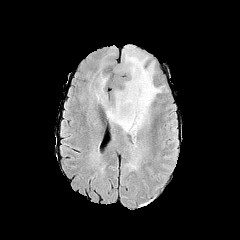
FLAIR magnetic resonance.
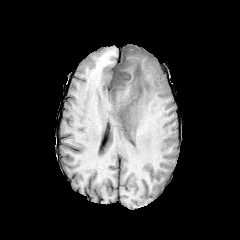
T1-weighted MRI.
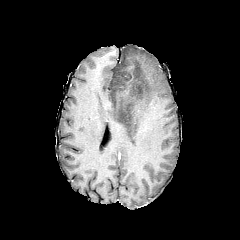
Post-contrast T1-weighted MR of the same slice.
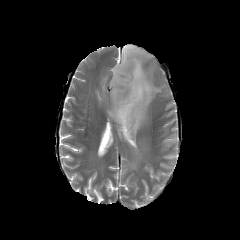
Same slice, T2-weighted MR.
Brain.
edema: (x1=106, y1=45, x2=162, y2=169)